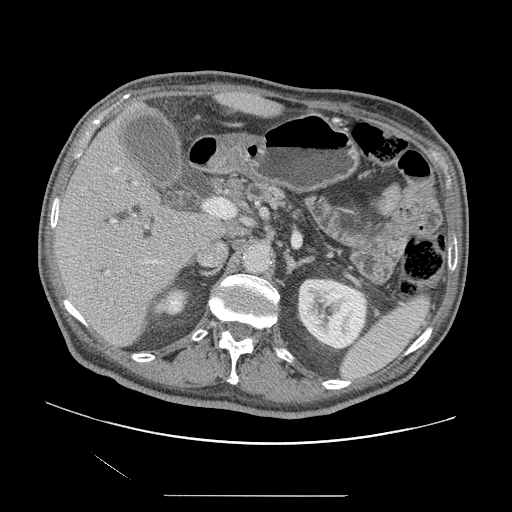

Image size 512x512; CT slice
Pancreas = [243, 182, 286, 211].